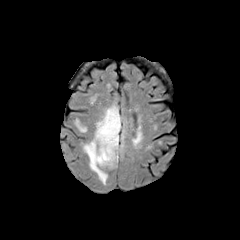
FLAIR magnetic resonance.
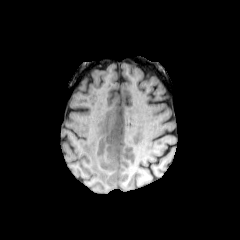
T1-weighted magnetic resonance.
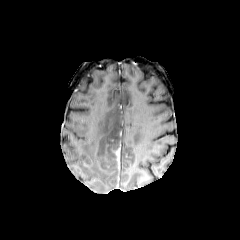
Post-contrast T1-weighted MRI.
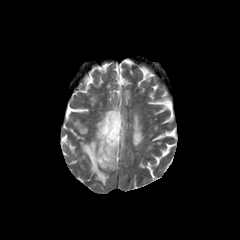
T2-weighted MR image.
Head
enhancing tumor: [114,145,120,169] | edema: [81,104,127,185] | non-enhancing tumor core: [111,143,119,167]